FLAIR MR image.
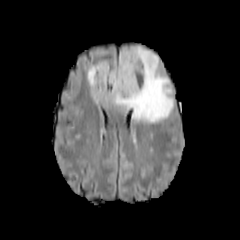
T1-weighted MR image.
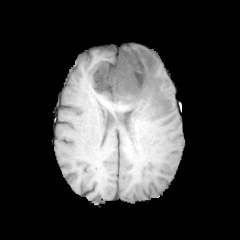
Post-contrast T1-weighted MR image.
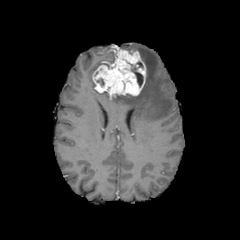
T2-weighted MR image.
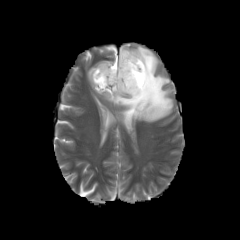
Segmented structures:
* edema: left=101, top=46, right=173, bottom=122; left=87, top=61, right=101, bottom=92
* non-enhancing tumor core: left=131, top=66, right=143, bottom=86
* enhancing tumor: left=92, top=45, right=146, bottom=96